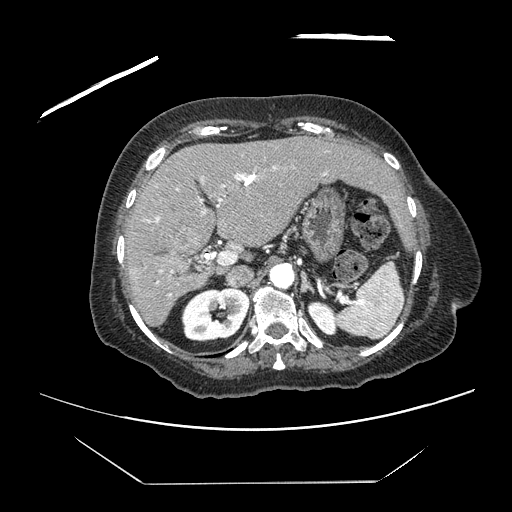
CT image
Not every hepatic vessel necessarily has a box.
Liver tumor: box=[178, 228, 199, 248].
Hepatic vessel: box=[156, 217, 159, 221]; box=[219, 252, 236, 264]; box=[235, 174, 247, 179].